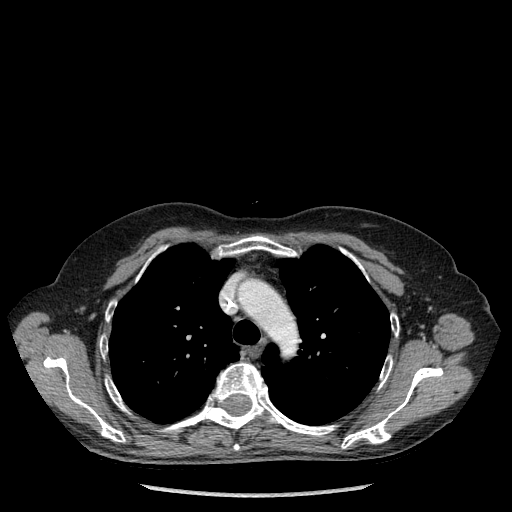

Thorax | CT slice
• lung: box=[109, 243, 259, 423]; box=[262, 244, 390, 425]
• bone: box=[136, 258, 149, 282]; box=[161, 362, 336, 436]; box=[215, 235, 296, 256]; box=[43, 356, 125, 442]; box=[390, 313, 399, 336]; box=[341, 367, 443, 448]; box=[340, 247, 368, 279]; box=[105, 376, 128, 412]; box=[378, 355, 392, 388]; box=[99, 335, 107, 358]; box=[105, 300, 116, 321]